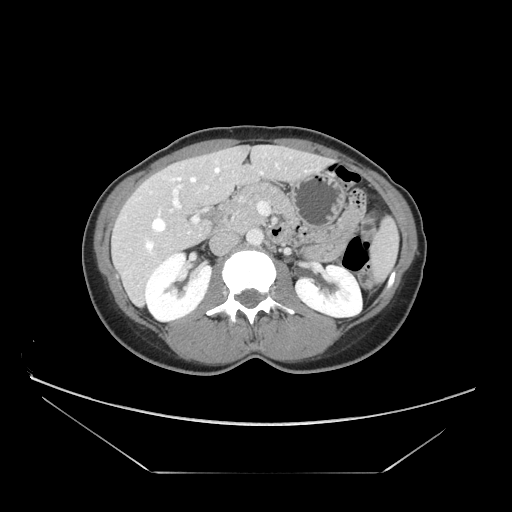

Computed tomography

{"pancreas": ["220:183:295:232"]}